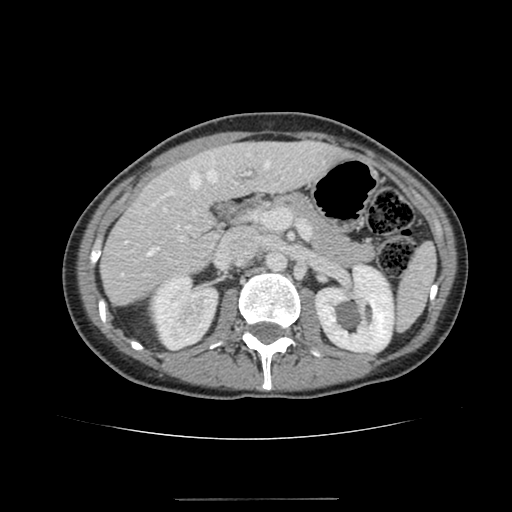

CT scan slice

liver: <box>100,140,348,305</box> | kidney: <box>153,274,216,349</box>, <box>316,265,393,352</box>